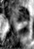
MR. Image size 34x49.
Anterior hippocampus = <box>12,8,28,22</box>.